Computed tomography; Slice 497 of 647

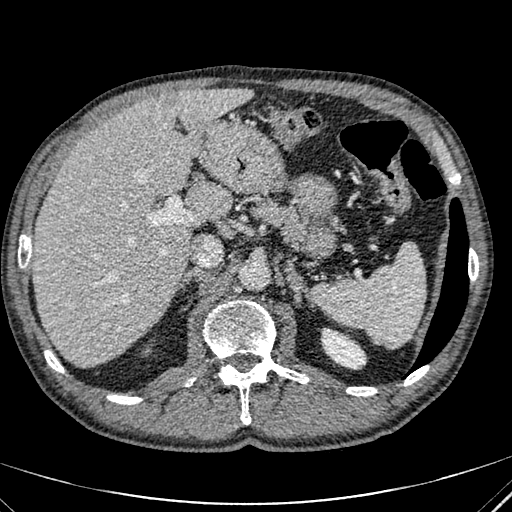 Liver: bounding box (185, 182, 232, 219), (33, 88, 253, 365).
Kidney: bounding box (322, 329, 364, 367).
Hepatic lesion: bounding box (157, 93, 180, 108).